240x240. Head.
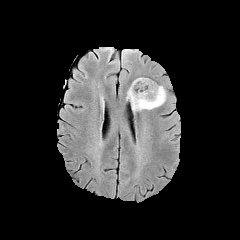
FLAIR MRI.
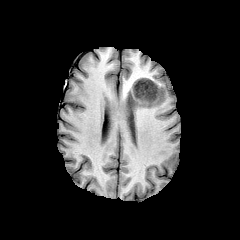
T1-weighted MR of the same slice.
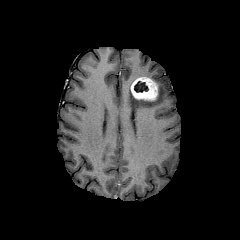
Post-contrast T1-weighted magnetic resonance.
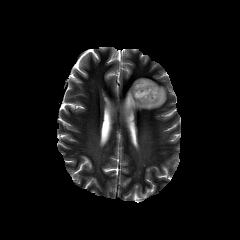
T2-weighted magnetic resonance.
non-enhancing_tumor_core:
  - left=137, top=88, right=159, bottom=102
  - left=134, top=81, right=148, bottom=92
enhancing_tumor:
  - left=130, top=77, right=157, bottom=100
edema:
  - left=126, top=85, right=166, bottom=114